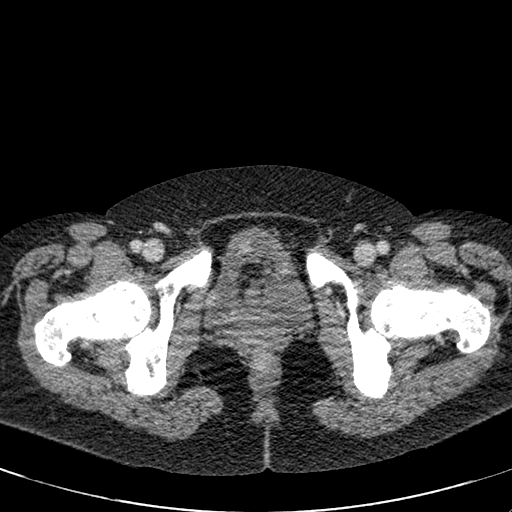 Lower abdomen | CT | 512x512
The urinary bladder is bounded by [203,227,313,328].